Head | Slice index 59
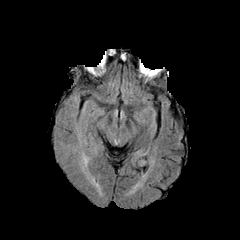
FLAIR MR.
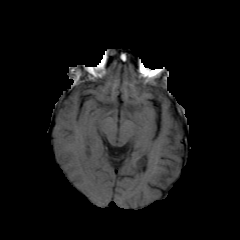
T1-weighted MR.
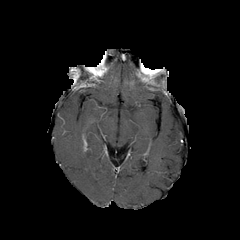
Post-contrast T1-weighted magnetic resonance of the same slice.
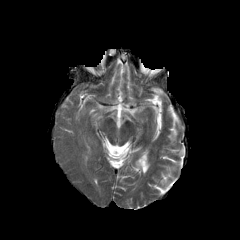
T2-weighted MRI.
{
  "edema": [
    "(left=82, top=153, right=91, bottom=166)"
  ]
}